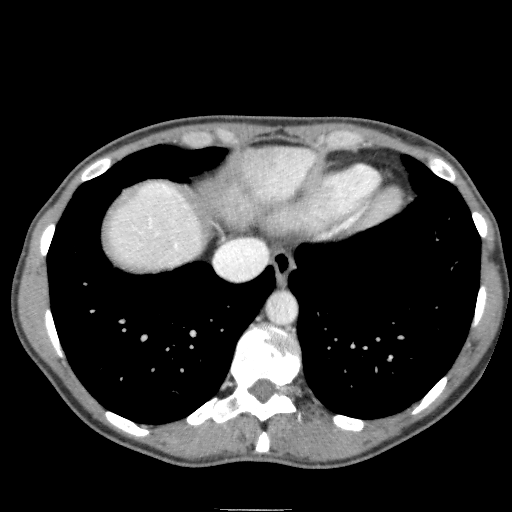 Image size 512x512; CT scan slice
Liver at left=103, top=182, right=203, bottom=270; left=218, top=146, right=316, bottom=228.